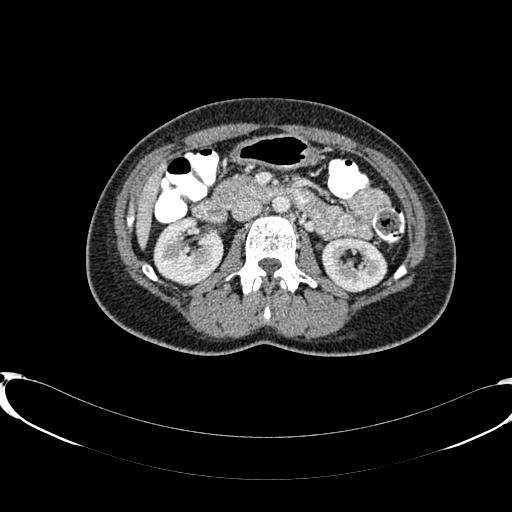
512x512; CT
2 kidney regions are bounded by left=155, top=219, right=222, bottom=282; left=323, top=239, right=385, bottom=290. The liver is located at left=135, top=163, right=165, bottom=248.